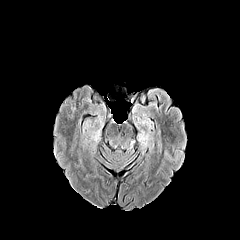
FLAIR MRI.
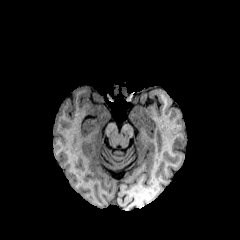
T1-weighted MRI of the same slice.
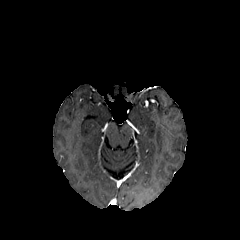
Same slice, post-contrast T1-weighted MRI.
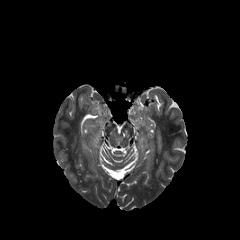
Same slice, T2-weighted MR.
Brain
Edema: {"x1": 140, "y1": 133, "x2": 153, "y2": 150}.